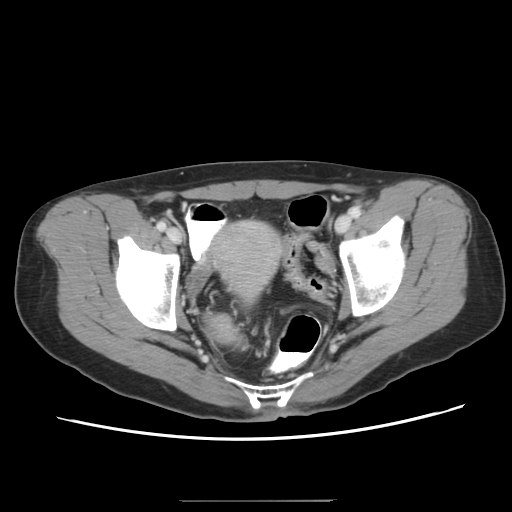

CT slice; 512x512

The colon tumor is at box(210, 313, 238, 344).